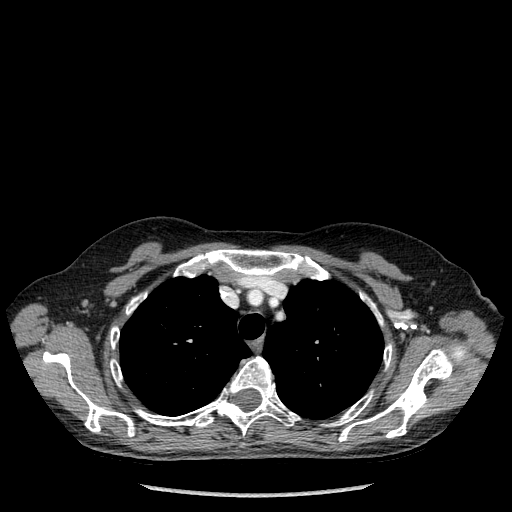

Chest; 512x512 px; Computed tomography
<segmentation>
  <bone>x1=321 y1=344 x2=468 y2=441, x1=135 y1=356 x2=300 y2=435, x1=174 y1=249 x2=328 y2=280, x1=384 y1=344 x2=392 y2=368, x1=42 y1=351 x2=134 y2=436, x1=110 y1=359 x2=122 y2=386, x1=360 y1=292 x2=383 y2=325, x1=110 y1=326 x2=119 y2=348, x1=126 y1=292 x2=146 y2=314</bone>
  <lung>x1=119 y1=275 x2=264 y2=416, x1=263 y1=279 x2=383 y2=419</lung>
</segmentation>